CT 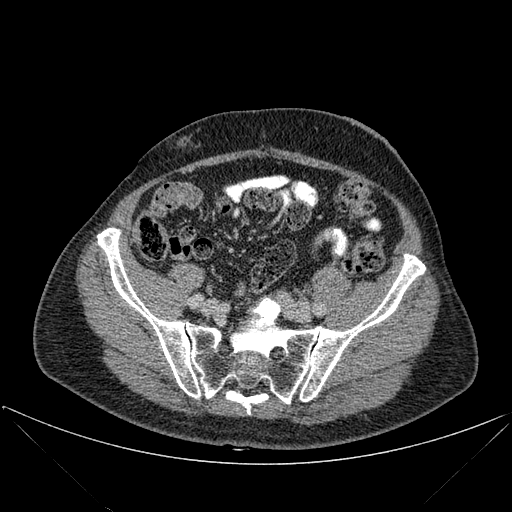 2 bone regions are located at (left=97, top=228, right=425, bottom=403), (left=226, top=391, right=268, bottom=414).